CT image
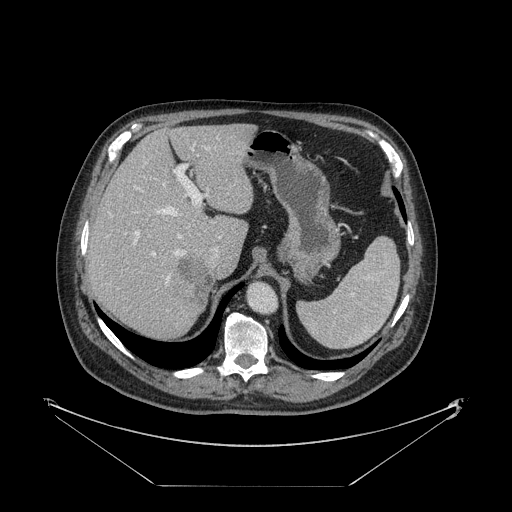 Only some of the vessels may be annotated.
Liver tumor: bounding box (left=177, top=257, right=211, bottom=304).
Hepatic vessel: bounding box (left=162, top=182, right=165, bottom=185), (left=152, top=252, right=154, bottom=254), (left=166, top=277, right=169, bottom=281), (left=134, top=231, right=139, bottom=241), (left=206, top=194, right=207, bottom=195), (left=173, top=165, right=202, bottom=203), (left=178, top=235, right=180, bottom=237), (left=203, top=146, right=207, bottom=148).